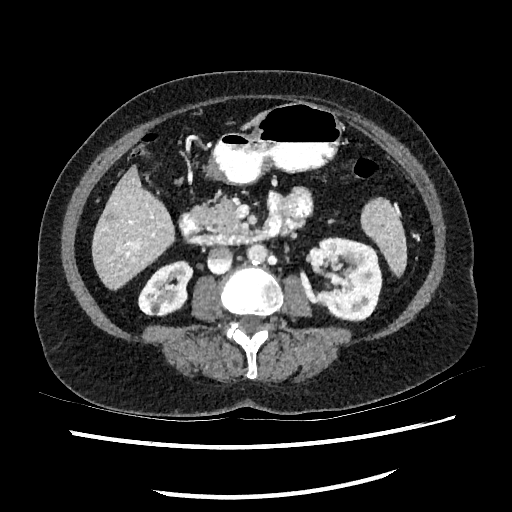 Abdomen | CT image
liver: bbox(243, 112, 266, 129); bbox(92, 166, 172, 288) | liver lesion: bbox(106, 212, 113, 221) | kidney: bbox(139, 262, 192, 314); bbox(310, 239, 381, 319)